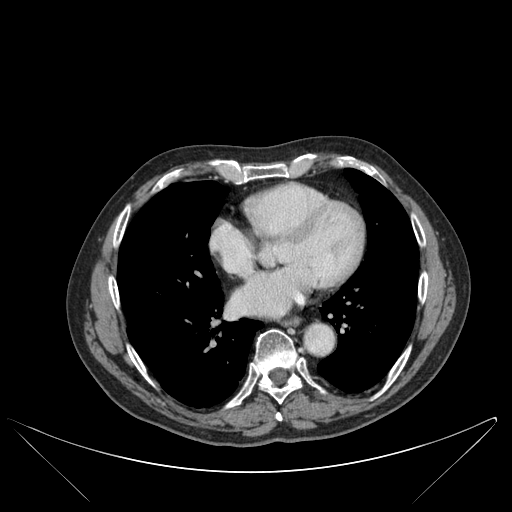
Image size 512x512, CT scan slice
2 lung regions are bounded by (117, 181, 263, 407), (317, 168, 418, 392). 9 bone regions are bounded by (127, 346, 151, 382), (113, 206, 129, 245), (412, 215, 425, 245), (226, 329, 323, 407), (208, 155, 314, 183), (380, 347, 410, 393), (418, 272, 427, 302), (157, 170, 179, 188), (108, 277, 119, 307).